CT slice.

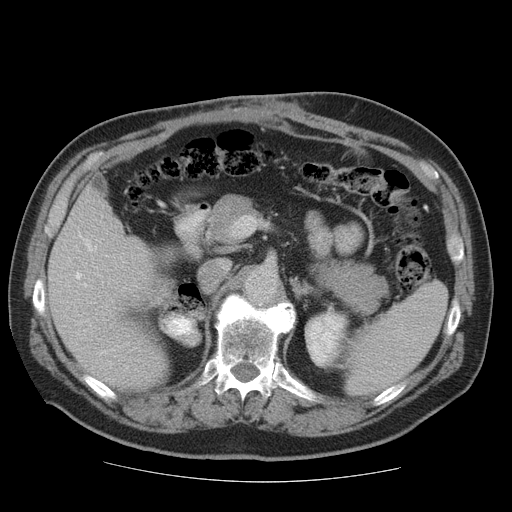

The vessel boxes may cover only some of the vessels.
Liver tumor at <bbox>115, 294, 133, 307</bbox>.
Hepatic vessel at <bbox>85, 320, 91, 328</bbox>, <bbox>84, 329, 88, 330</bbox>, <bbox>76, 273, 80, 277</bbox>, <bbox>79, 231, 96, 250</bbox>, <bbox>116, 343, 128, 346</bbox>, <bbox>84, 284, 86, 286</bbox>, <bbox>94, 266, 100, 275</bbox>, <bbox>76, 322, 82, 324</bbox>, <bbox>88, 278, 89, 279</bbox>.